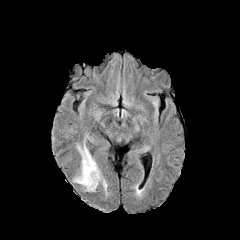
FLAIR MRI.
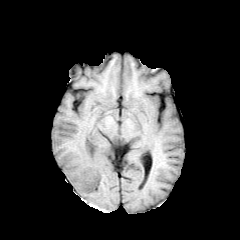
Same slice, T1-weighted magnetic resonance.
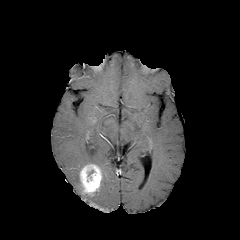
Same slice, post-contrast T1-weighted magnetic resonance.
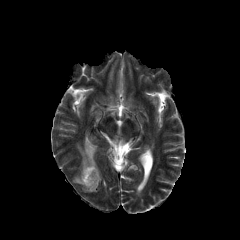
Same slice, T2-weighted magnetic resonance.
Image size 240x240 | Head
{"enhancing_tumor": ["<bbox>79, 163, 101, 192</bbox>"], "edema": ["<bbox>77, 144, 96, 168</bbox>"]}